Slice 47 of 110 | Field of view 330 mm wide, 2.50 mm slice spacing | CT 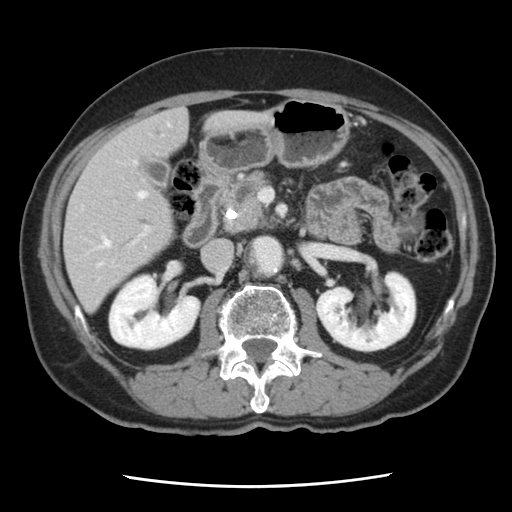
The pancreatic tumor lies within (x1=222, y1=199, x2=264, y2=234). The pancreas is located at (x1=221, y1=171, x2=269, y2=209).